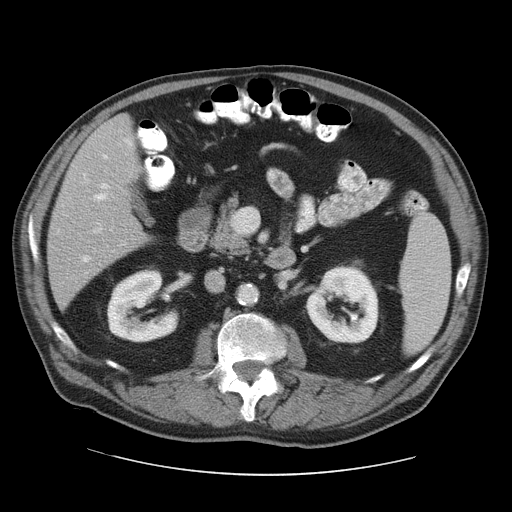
512x512 | CT | Liver
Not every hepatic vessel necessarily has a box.
hepatic vessel: <bbox>96, 194, 105, 199</bbox>, <bbox>83, 256, 88, 261</bbox>, <bbox>102, 184, 107, 187</bbox>, <bbox>103, 154, 106, 157</bbox>